Abdomen | CT scan slice | Image size 512x512
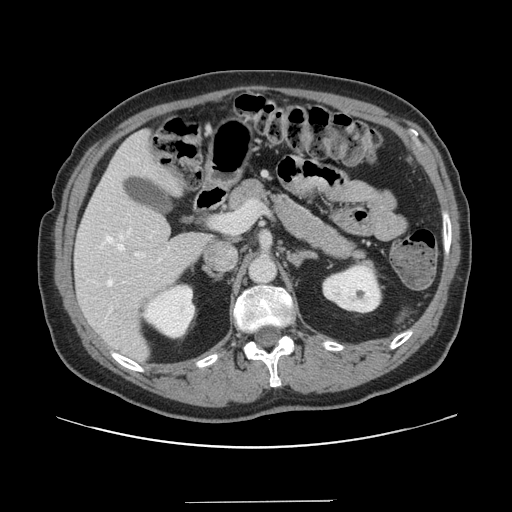 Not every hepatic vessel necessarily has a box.
6 hepatic vessel regions are bounded by box(106, 235, 113, 242); box(107, 280, 112, 285); box(134, 252, 145, 257); box(120, 235, 122, 239); box(216, 201, 256, 232); box(117, 243, 123, 249).